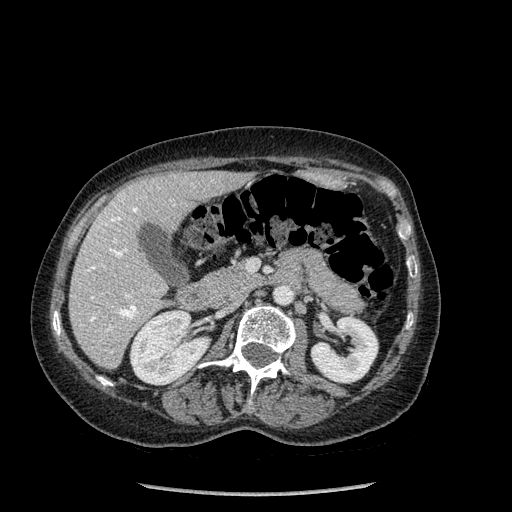 CT slice.
The liver is at 69:171:253:368. 7 bone regions appear at 198:304:296:395, 52:311:60:335, 406:313:413:328, 97:376:112:385, 246:398:252:410, 407:260:417:277, 399:225:410:239. 2 kidney regions appear at 311:317:377:382, 131:311:208:384.